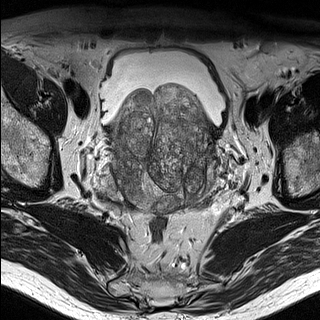
T2-weighted MR image.
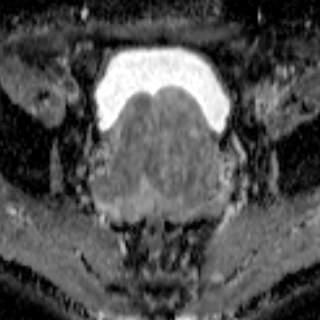
Same slice, ADC MRI.
Pelvis; Image size 320x320
{"prostate_transition_zone": ["bbox=[97, 87, 213, 212]"]}